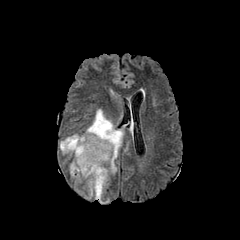
FLAIR MR image.
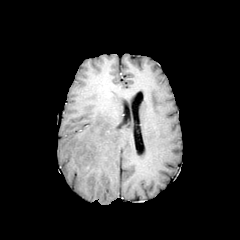
T1-weighted MRI.
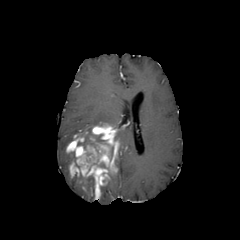
Post-contrast T1-weighted magnetic resonance.
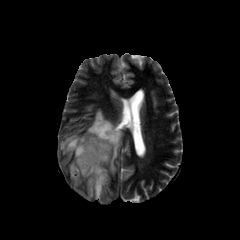
Same slice, T2-weighted magnetic resonance.
Head
Enhancing tumor: bounding box (66, 123, 119, 199).
Non-enhancing tumor core: bounding box (74, 130, 105, 149), (69, 151, 79, 169).
Edema: bounding box (58, 134, 77, 155), (117, 124, 127, 147), (85, 177, 94, 198), (99, 183, 109, 203), (85, 109, 117, 133), (128, 117, 133, 140).